CT, 512x512 px 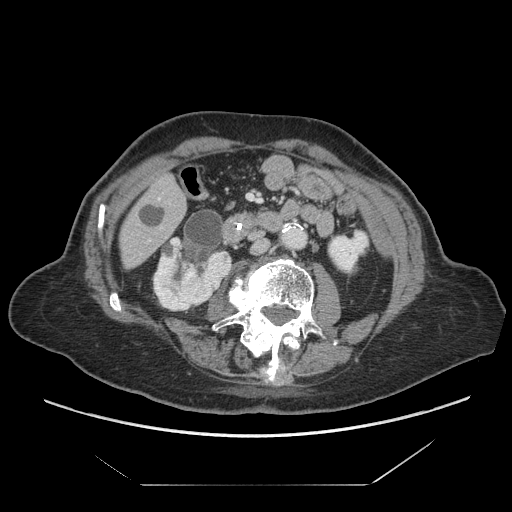

Pancreas — [223,199,239,213].